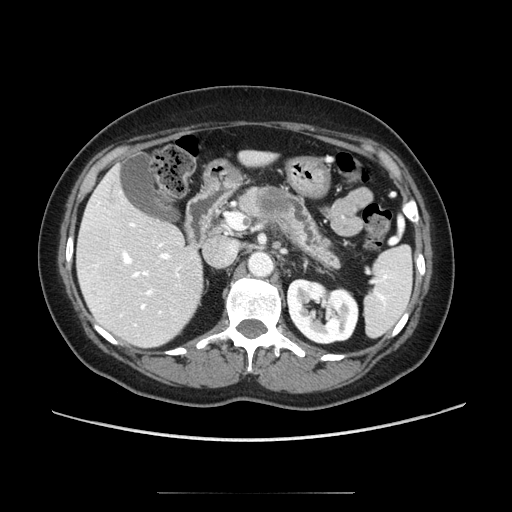

512x512; Computed tomography
pancreas:
  - 241,187,339,267
pancreatic_tumor:
  - 255,187,290,216